Image size 240x240.
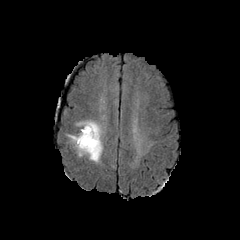
FLAIR MR.
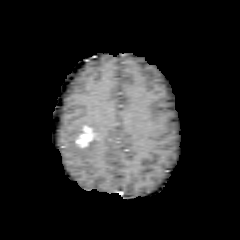
T1-weighted magnetic resonance.
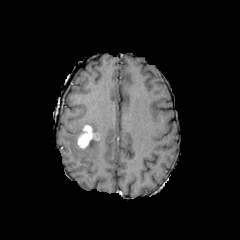
Post-contrast T1-weighted magnetic resonance.
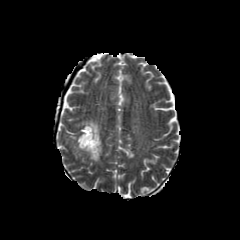
T2-weighted magnetic resonance.
{
  "edema": [
    "(x1=79, y1=121, x2=100, y2=135)",
    "(x1=68, y1=134, x2=102, y2=161)"
  ],
  "enhancing_tumor": [
    "(x1=77, y1=124, x2=99, y2=149)"
  ]
}